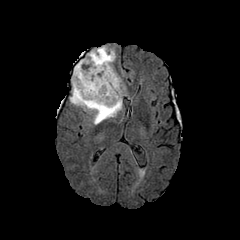
FLAIR magnetic resonance.
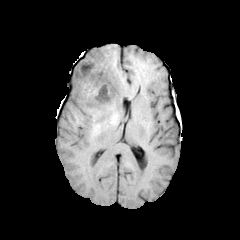
T1-weighted MR of the same slice.
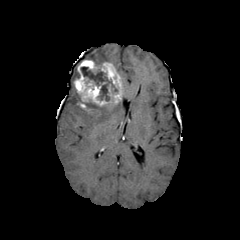
Same slice, post-contrast T1-weighted magnetic resonance.
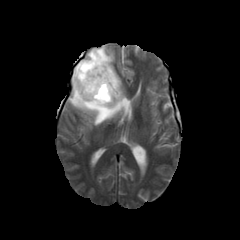
T2-weighted MR image of the same slice.
Head
<segmentation>
  <edema>(x1=85, y1=46, x2=115, y2=64), (x1=69, y1=90, x2=123, y2=125)</edema>
  <non-enhancing_tumor_core>(x1=81, y1=66, x2=107, y2=84), (x1=99, y1=84, x2=109, y2=100)</non-enhancing_tumor_core>
  <enhancing_tumor>(x1=72, y1=58, x2=122, y2=109)</enhancing_tumor>
</segmentation>